FLAIR MR image.
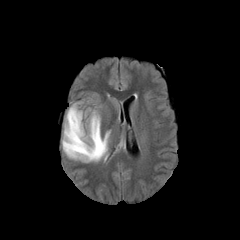
T1-weighted MR.
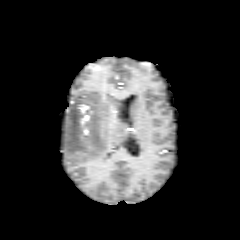
Post-contrast T1-weighted MR.
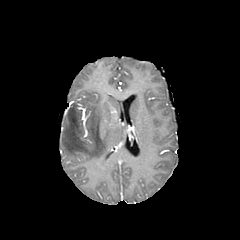
T2-weighted MR image.
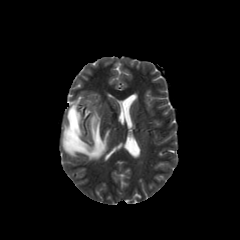
Head.
• edema: <bbox>62, 103, 109, 161</bbox>